Image size 240x240. Slice 26/155.
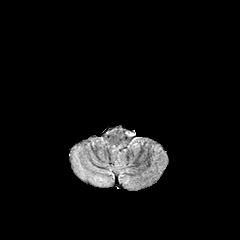
FLAIR MR image.
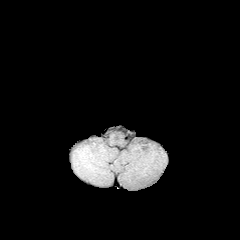
T1-weighted MR image of the same slice.
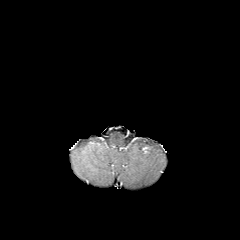
Same slice, post-contrast T1-weighted MRI.
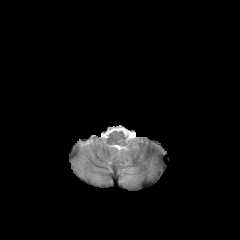
T2-weighted MRI.
Edema: <bbox>102, 141, 135, 182</bbox>, <bbox>92, 172, 107, 181</bbox>.